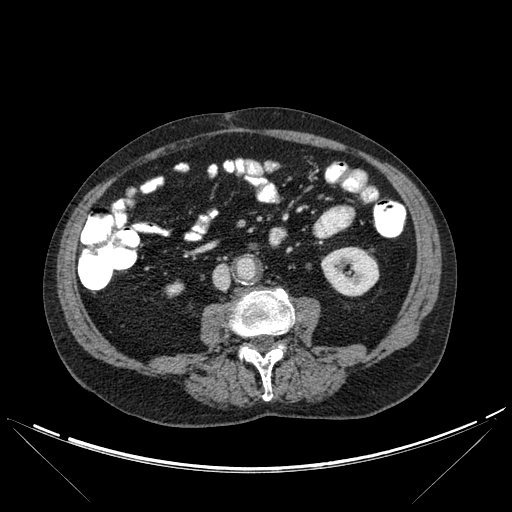

CT image
{
  "bone": [
    "(230,289,294,336)",
    "(239,344,284,400)"
  ],
  "kidney": [
    "(321,247,378,295)",
    "(167,283,182,295)"
  ]
}